CT scan slice. 512x512 px. Slice index 165. 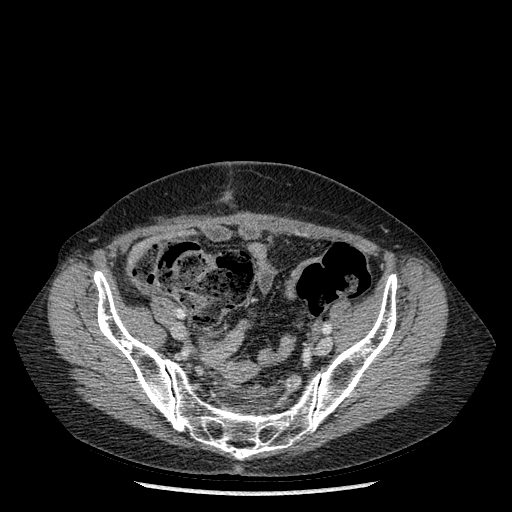 Bone = 93, 270, 397, 459.